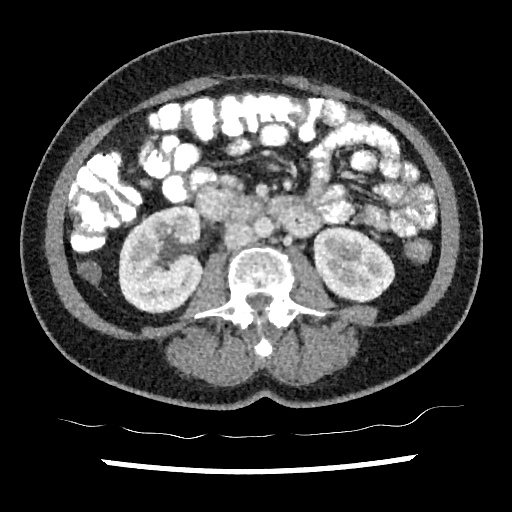 Abdomen | CT scan slice | Image size 512x512
{"kidney": ["rect(314, 228, 393, 301)", "rect(120, 206, 201, 311)"]}